Slice 106 of 155. Image size 240x240.
FLAIR magnetic resonance.
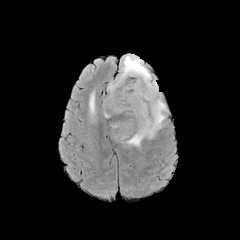
T1-weighted magnetic resonance.
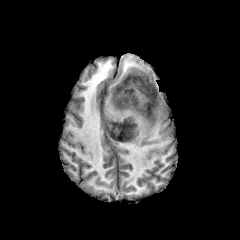
Post-contrast T1-weighted magnetic resonance.
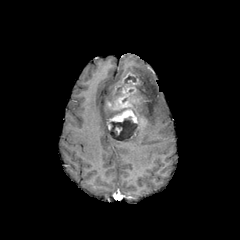
T2-weighted magnetic resonance.
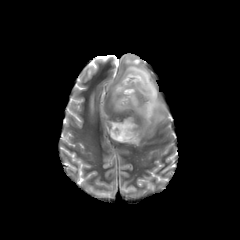
non-enhancing tumor core: x1=109, y1=74, x2=145, y2=107; x1=107, y1=116, x2=137, y2=141 | enhancing tumor: x1=109, y1=84, x2=138, y2=109; x1=109, y1=109, x2=138, y2=123 | edema: x1=108, y1=54, x2=167, y2=146; x1=89, y1=93, x2=95, y2=114